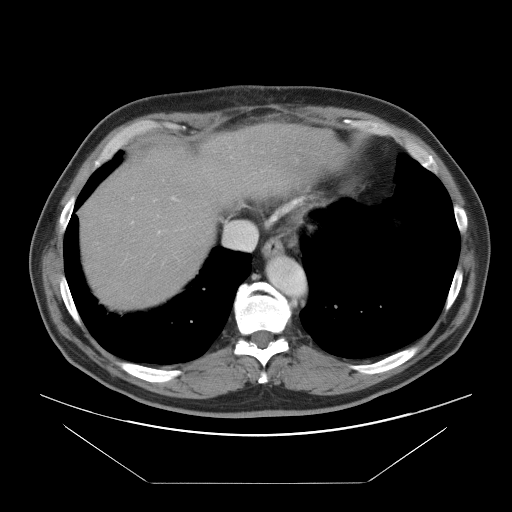
CT slice

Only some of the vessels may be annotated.
2 hepatic vessel regions are bounded by 158 231 159 232, 172 196 176 199.